Brain
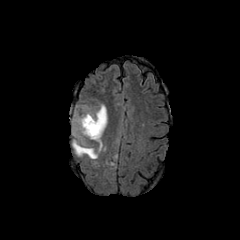
FLAIR MR.
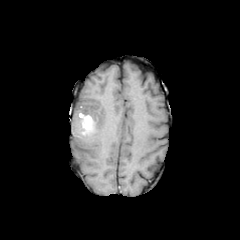
T1-weighted magnetic resonance.
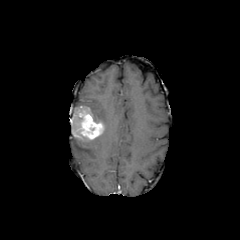
Post-contrast T1-weighted MR.
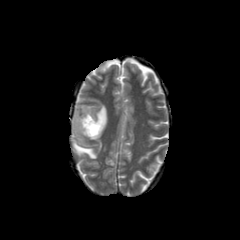
Same slice, T2-weighted magnetic resonance.
The enhancing tumor is at (x1=70, y1=106, x2=104, y2=141). The edema appears at (x1=72, y1=103, x2=107, y2=159).